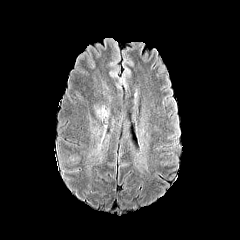
FLAIR MR.
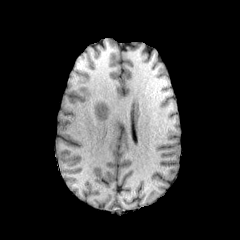
T1-weighted MR image.
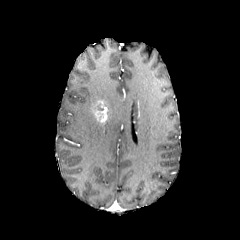
Post-contrast T1-weighted MR.
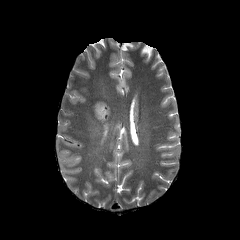
T2-weighted MRI of the same slice.
240x240 px
Annotated regions:
- enhancing tumor: bbox=[93, 100, 108, 122]